Image size 512x512 | Slice index 601 | CT slice

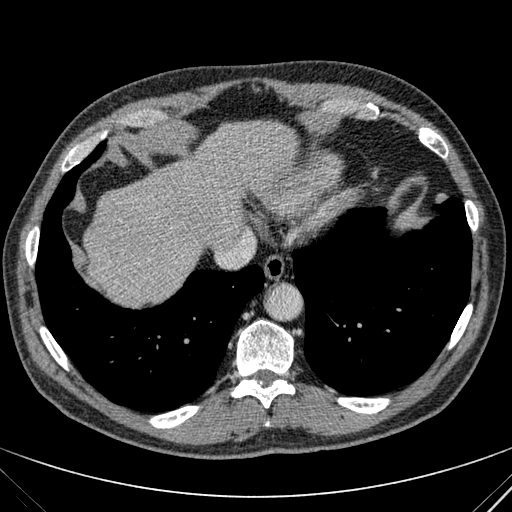
The liver appears at {"x1": 84, "y1": 121, "x2": 296, "y2": 304}.